Magnetic resonance | Hippocampus | Slice 13/28 | 33x53 px
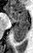 anterior hippocampus: 9 9 28 22 | posterior hippocampus: 13 23 28 41